Liver; CT
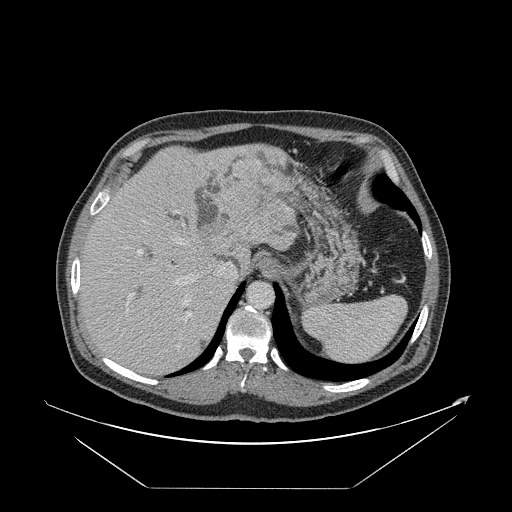

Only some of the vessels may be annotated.
The liver tumor is located at [x1=201, y1=209, x2=227, y2=235]. 10 hepatic vessel regions are bounded by [x1=213, y1=182, x2=214, y2=183], [x1=173, y1=237, x2=188, y2=245], [x1=178, y1=312, x2=191, y2=320], [x1=137, y1=248, x2=142, y2=255], [x1=214, y1=262, x2=236, y2=280], [x1=174, y1=275, x2=198, y2=285], [x1=175, y1=211, x2=178, y2=212], [x1=125, y1=293, x2=133, y2=313], [x1=182, y1=221, x2=183, y2=224], [x1=182, y1=294, x2=190, y2=305].